Slice index 21, Magnetic resonance
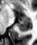 posterior_hippocampus:
  - (17, 20, 30, 31)
anterior_hippocampus:
  - (22, 16, 29, 19)